Slice 226/466, CT scan slice 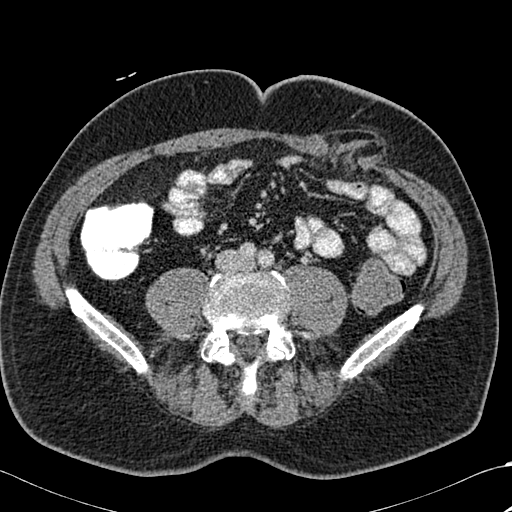

<segmentation>
  <bone>bbox(201, 271, 294, 398); bbox(341, 305, 422, 378); bbox(66, 289, 149, 373)</bone>
</segmentation>